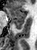
Medial temporal lobe. MRI slice.

Anterior hippocampus: <bbox>5, 8, 24, 20</bbox>.
Posterior hippocampus: <bbox>11, 21, 24, 29</bbox>.